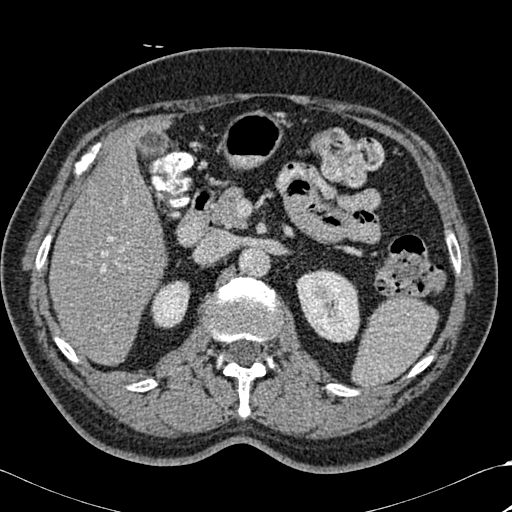 Liver | Computed tomography
7 bone regions are bounded by 447,233,460,271; 36,236,50,268; 56,338,77,361; 327,384,357,396; 409,356,431,376; 129,379,156,391; 206,278,279,416. The liver is at 50,132,164,364. 2 kidney regions are located at 297,272,358,341; 153,281,188,326.